Computed tomography. 512x512.

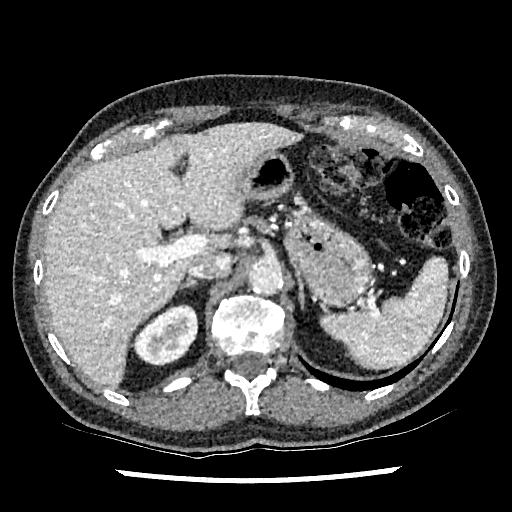 The kidney appears at x1=136 y1=307 x2=196 y2=363. 2 liver regions are bounded by x1=214 y1=235 x2=230 y2=247, x1=44 y1=122 x2=302 y2=387.